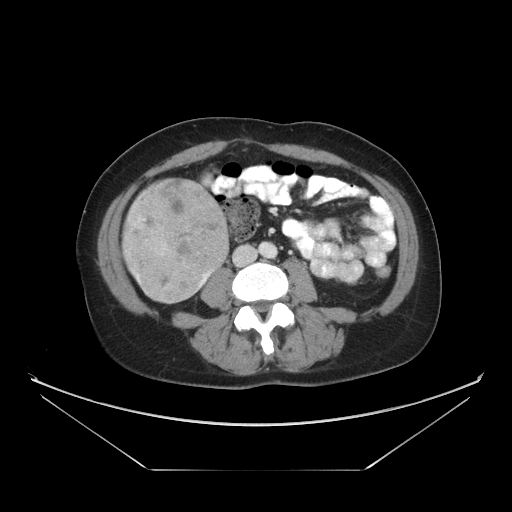

Liver | CT slice | 512x512
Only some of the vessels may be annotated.
liver_tumor:
  - (124,180,227,302)